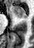 MR; Image size 34x48; Medial temporal lobe
anterior hippocampus: 12, 6, 26, 17